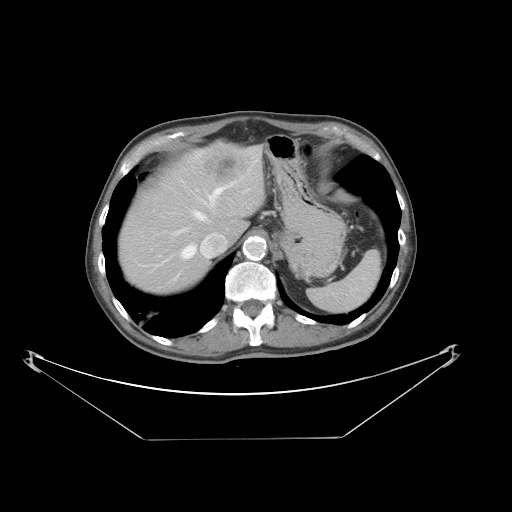
CT scan slice, Liver
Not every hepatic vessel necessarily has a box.
5 hepatic vessel regions appear at (182, 245, 196, 257), (192, 185, 231, 206), (199, 232, 224, 251), (177, 231, 180, 232), (192, 211, 205, 220). The liver tumor is at (202, 142, 254, 185).